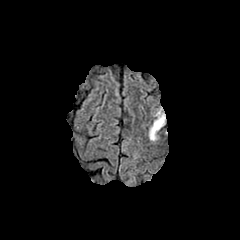
FLAIR magnetic resonance.
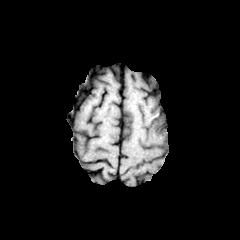
T1-weighted MRI of the same slice.
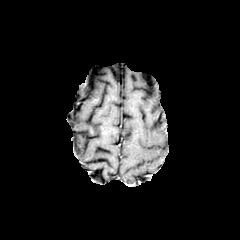
Post-contrast T1-weighted magnetic resonance of the same slice.
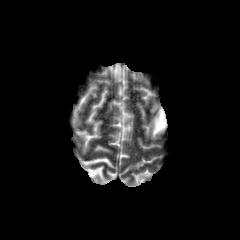
T2-weighted MR.
240x240; Brain
The edema appears at (148, 110, 165, 140).